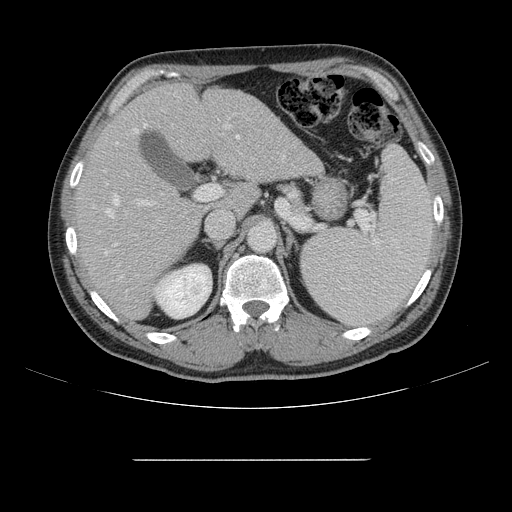 CT image
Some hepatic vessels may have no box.
Findings:
- hepatic vessel (principal 15 of 16): region(116, 142, 117, 145); region(253, 192, 257, 194); region(224, 124, 230, 128); region(120, 275, 122, 277); region(194, 177, 221, 201); region(114, 196, 118, 204); region(236, 135, 238, 138); region(138, 200, 152, 204); region(144, 124, 146, 126); region(283, 155, 284, 158); region(106, 210, 113, 217); region(105, 249, 107, 254); region(133, 128, 138, 132); region(93, 204, 94, 207); region(114, 244, 117, 245)